CT scan slice. Slice index 34.
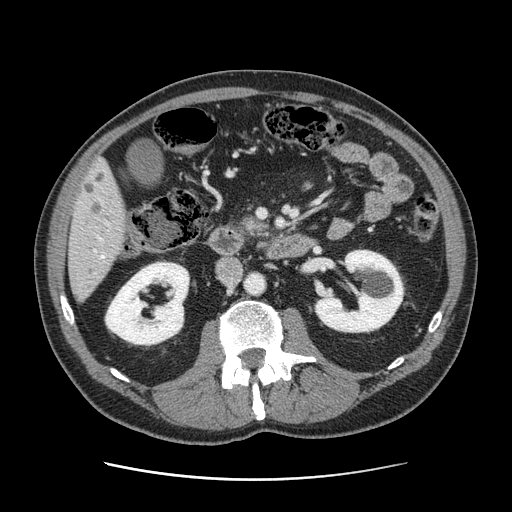
Pancreas: bbox(238, 214, 269, 238).